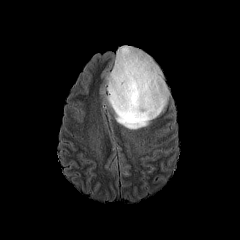
FLAIR MR image.
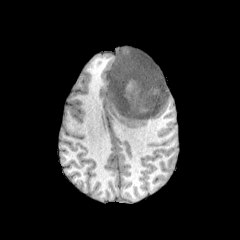
T1-weighted MR image.
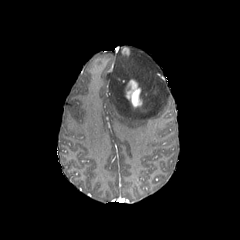
Same slice, post-contrast T1-weighted MR.
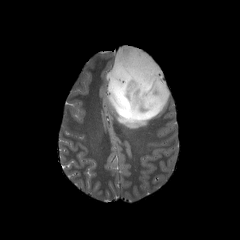
T2-weighted MR.
Brain.
Annotated regions:
• enhancing tumor: <bbox>123, 77, 144, 108</bbox>, <bbox>122, 46, 130, 56</bbox>
• edema: <bbox>109, 45, 170, 129</bbox>, <bbox>98, 89, 105, 98</bbox>